FLAIR MR image.
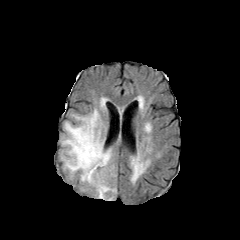
T1-weighted MRI.
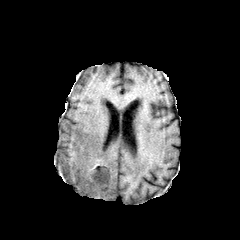
Post-contrast T1-weighted magnetic resonance.
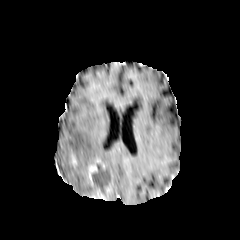
T2-weighted MRI.
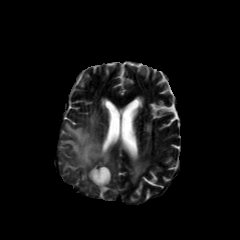
enhancing tumor: [x1=89, y1=165, x2=97, y2=185] | non-enhancing tumor core: [x1=91, y1=164, x2=111, y2=195] | edema: [x1=61, y1=109, x2=115, y2=199], [x1=100, y1=97, x2=107, y2=112], [x1=133, y1=163, x2=143, y2=176]